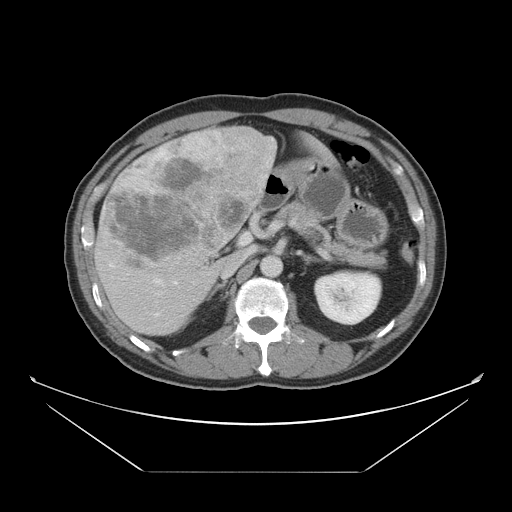

Abdomen. CT scan slice. 512x512 px. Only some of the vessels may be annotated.
6 hepatic vessel regions appear at <box>109,263,114,267</box>, <box>173,281,176,283</box>, <box>153,279,163,285</box>, <box>189,281,194,287</box>, <box>241,233,250,244</box>, <box>156,313,158,315</box>. The liver tumor lies within <box>99,128,275,276</box>.